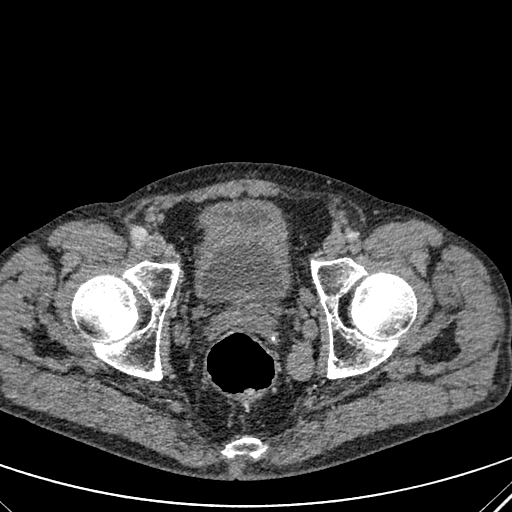

512x512 px. CT scan slice.
Urinary bladder: 200 207 282 297.